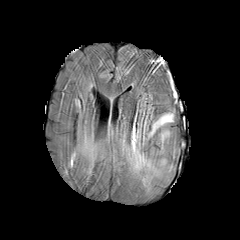
FLAIR MR image.
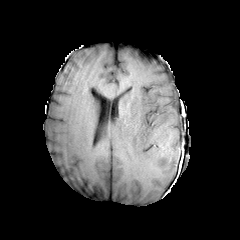
T1-weighted MR image.
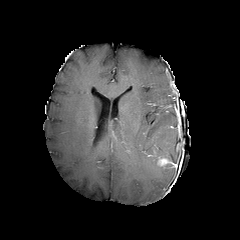
Same slice, post-contrast T1-weighted magnetic resonance.
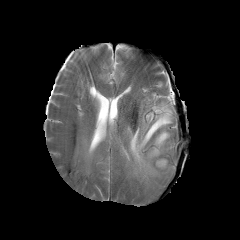
T2-weighted MRI.
240x240 | Brain
The edema is at region(127, 112, 173, 169).